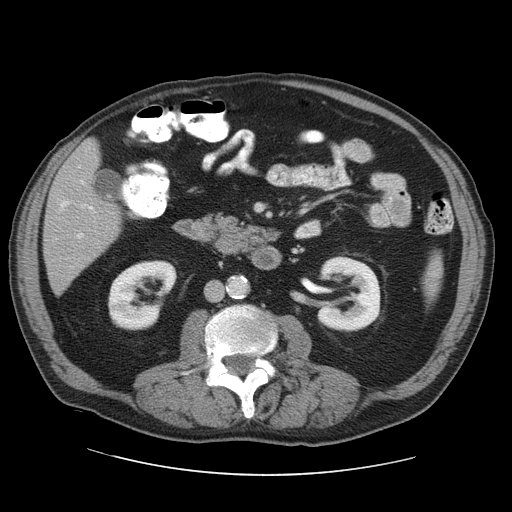

Abdomen; Computed tomography

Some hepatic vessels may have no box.
3 hepatic vessel regions appear at 88:206:91:208, 81:181:83:183, 61:201:67:208.